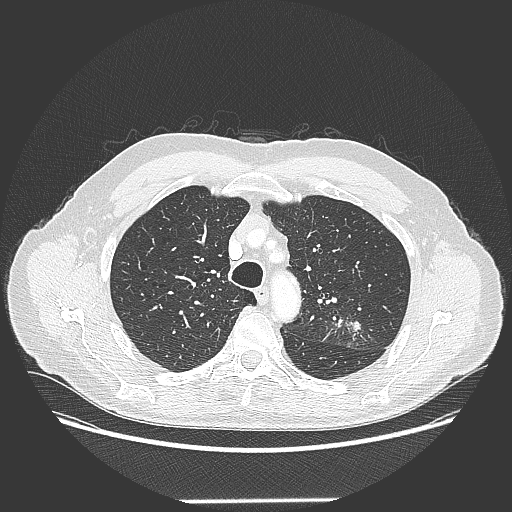

Lung, CT scan slice, 512x512 px
lung tumor: <bbox>330, 318, 361, 333</bbox>